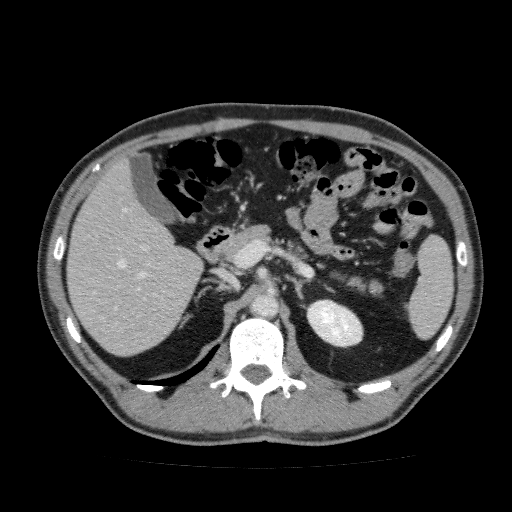 512x512 px | Liver | CT image
Kidney: bounding box box=[307, 300, 362, 346].
Liver: bounding box box=[65, 157, 202, 356].